CT image. Slice 17/36. 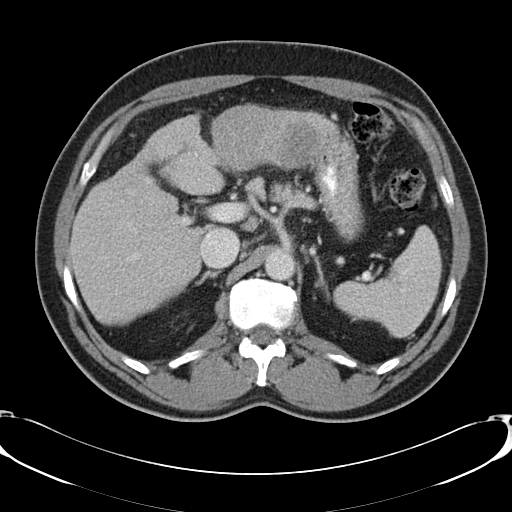

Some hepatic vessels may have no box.
The hepatic vessel lies within (130, 253, 139, 259). The liver tumor is located at (280, 122, 317, 165).